FLAIR MR image.
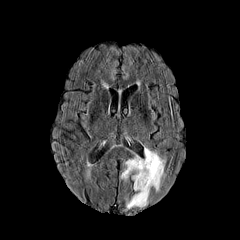
T1-weighted MR.
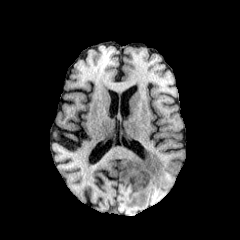
Post-contrast T1-weighted MR.
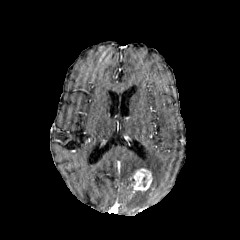
T2-weighted MRI.
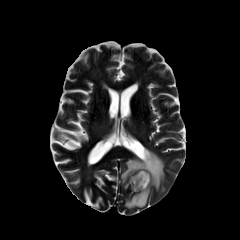
Annotated regions:
* enhancing tumor: <box>133,168,152,191</box>
* non-enhancing tumor core: <box>138,171,149,187</box>
* edema: <box>118,147,164,209</box>